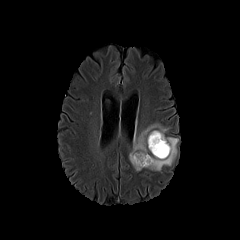
FLAIR MR image.
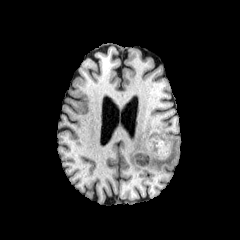
T1-weighted MRI of the same slice.
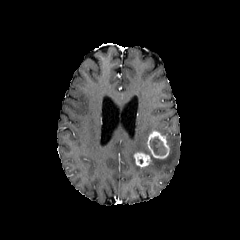
Post-contrast T1-weighted magnetic resonance of the same slice.
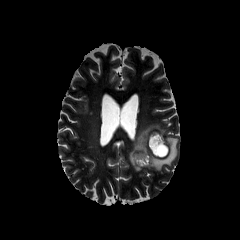
T2-weighted MR image.
240x240
{
  "non-enhancing_tumor_core": [
    "(left=149, top=136, right=168, bottom=156)"
  ],
  "edema": [
    "(left=128, top=123, right=177, bottom=172)"
  ],
  "enhancing_tumor": [
    "(left=133, top=152, right=153, bottom=168)",
    "(left=147, top=130, right=170, bottom=159)"
  ]
}